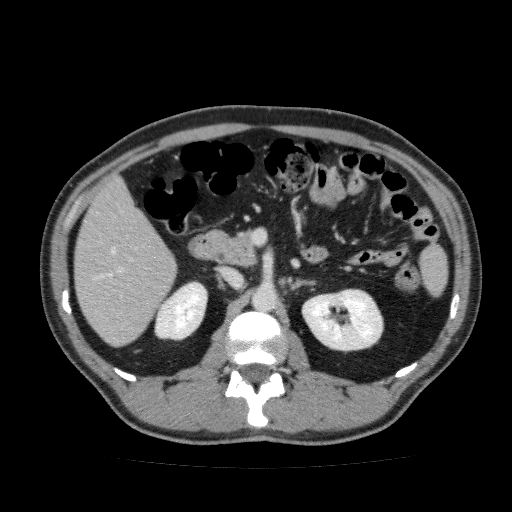 CT
<segmentation>
  <liver>[73, 174, 176, 345]</liver>
  <kidney>[155, 282, 206, 339], [303, 289, 382, 350]</kidney>
</segmentation>